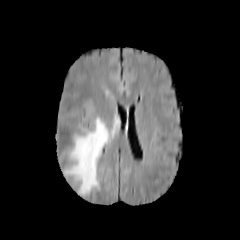
FLAIR MRI.
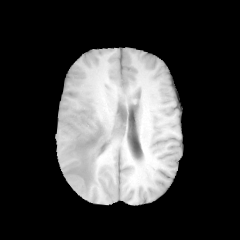
T1-weighted MRI of the same slice.
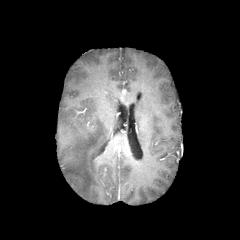
Post-contrast T1-weighted magnetic resonance of the same slice.
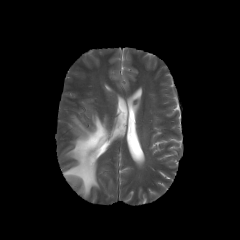
T2-weighted MR image.
Image size 240x240
Segmented structures:
- edema: <box>61,114,109,196</box>